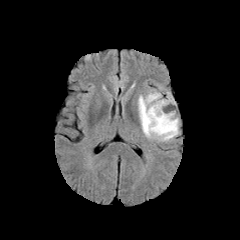
FLAIR MR.
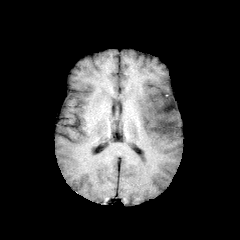
Same slice, T1-weighted MRI.
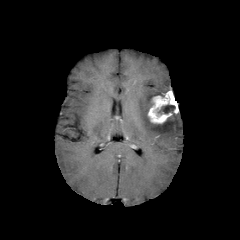
Post-contrast T1-weighted MR image of the same slice.
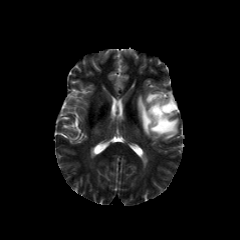
T2-weighted magnetic resonance.
Brain, Image size 240x240
The edema appears at rect(138, 90, 179, 141). The non-enhancing tumor core appears at rect(158, 105, 175, 113). The enhancing tumor is at rect(147, 91, 178, 124).